Slice 33/155; 240x240 px; Brain
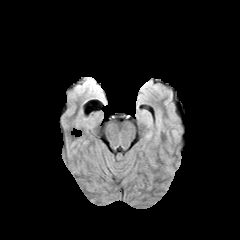
FLAIR magnetic resonance.
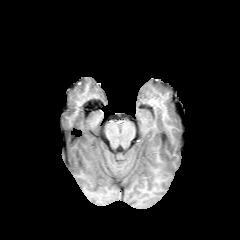
T1-weighted magnetic resonance.
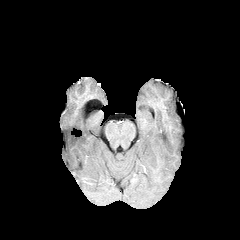
Post-contrast T1-weighted magnetic resonance.
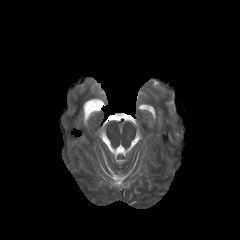
T2-weighted MR.
Edema — bbox(137, 93, 147, 103).